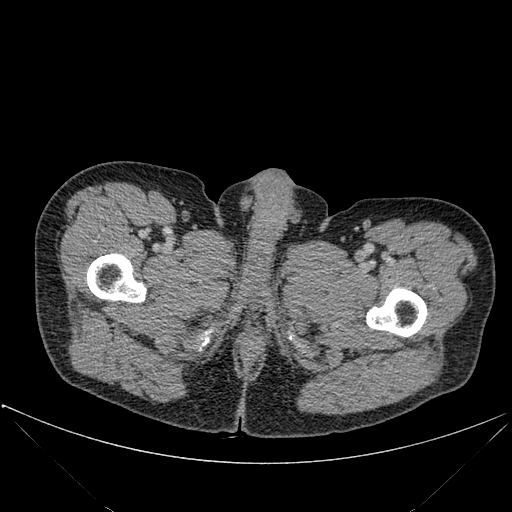
Computed tomography.
Bone: 87, 254, 146, 302; 366, 288, 426, 336; 201, 331, 210, 345.